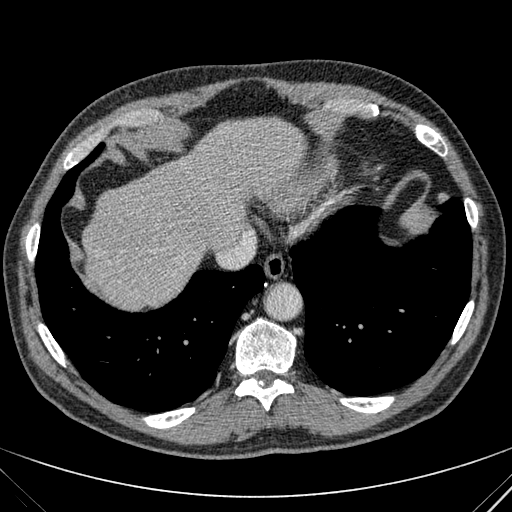
Computed tomography
liver: (83, 118, 303, 307)